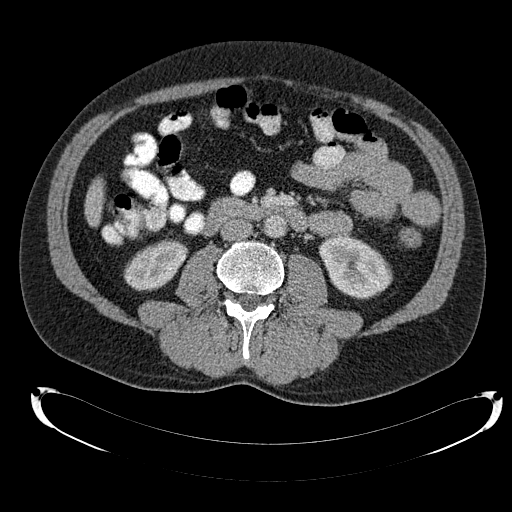
512x512; Computed tomography
{"liver": ["region(86, 182, 103, 225)"], "kidney": ["region(125, 242, 185, 289)", "region(320, 234, 390, 297)"]}